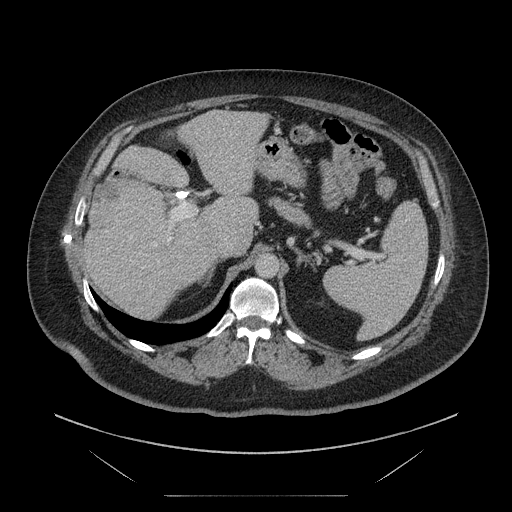
Computed tomography.

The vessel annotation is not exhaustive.
<segmentation>
  <hepatic_vessel>166, 201, 197, 242</hepatic_vessel>
  <liver_tumor>98, 178, 146, 201</liver_tumor>
</segmentation>